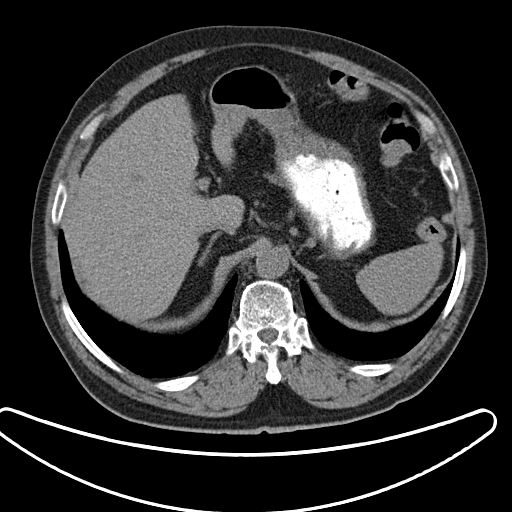
Abdomen | CT scan slice
Spleen = (359,243,441,312).